MRI slice | Hippocampus 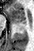

The anterior hippocampus appears at 8 7 26 23.